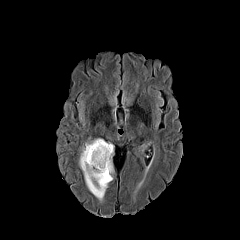
FLAIR magnetic resonance.
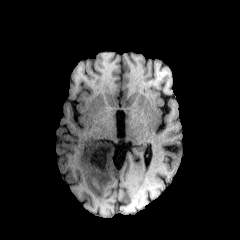
T1-weighted MRI.
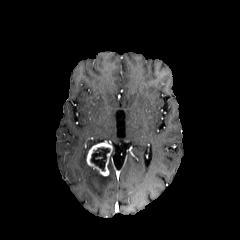
Post-contrast T1-weighted MR image.
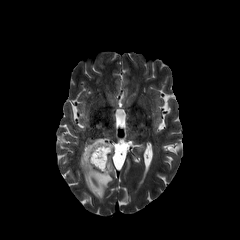
T2-weighted MR.
Brain
{
  "non-enhancing_tumor_core": [
    {"x1": 90, "y1": 146, "x2": 110, "y2": 171}
  ],
  "enhancing_tumor": [
    {"x1": 85, "y1": 141, "x2": 112, "y2": 176}
  ],
  "edema": [
    {"x1": 78, "y1": 138, "x2": 114, "y2": 201}
  ]
}